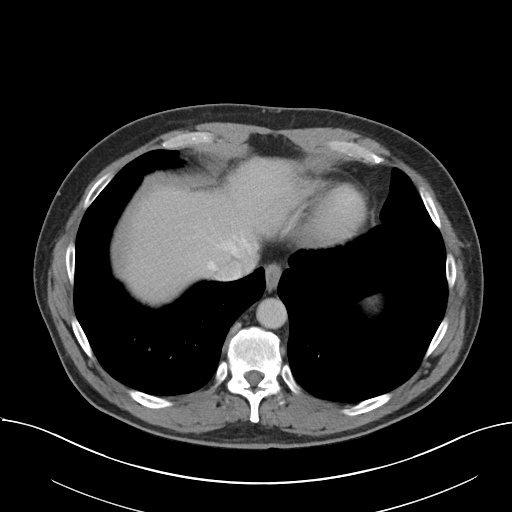

CT, 512x512, Liver
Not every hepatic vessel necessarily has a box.
• hepatic vessel: [206, 261, 253, 279], [233, 251, 240, 256], [233, 230, 256, 254]